CT scan slice | Slice 45 of 124

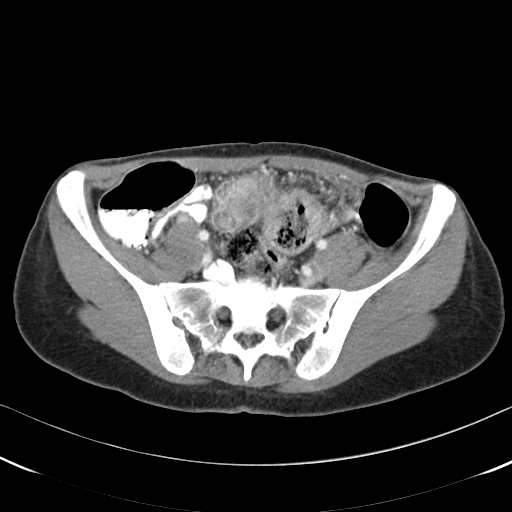

The colon tumor is bounded by (x1=215, y1=174, x2=321, y2=238).